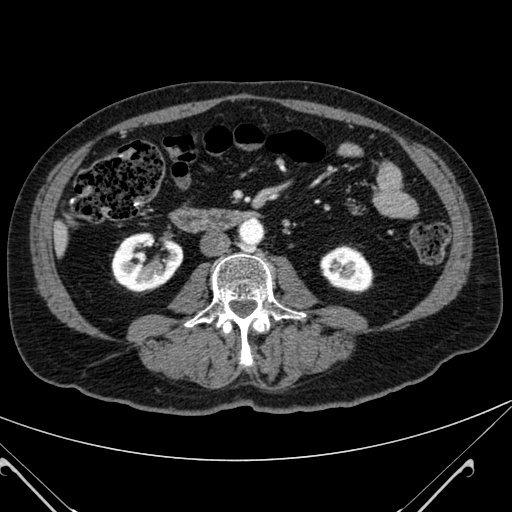

512x512 px; CT slice
2 kidney regions are located at bbox=[112, 234, 182, 290]; bbox=[321, 247, 371, 290]. The liver appears at bbox=[54, 226, 65, 251].